Field of view 240 mm wide, 1.00 mm slice spacing; Image size 240x240
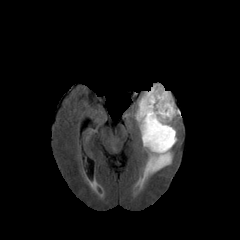
FLAIR MRI.
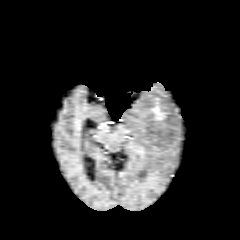
T1-weighted MR image.
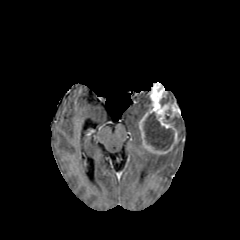
Post-contrast T1-weighted magnetic resonance.
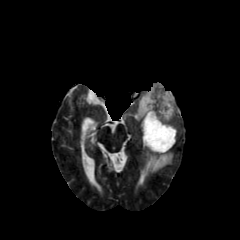
Same slice, T2-weighted MR image.
Enhancing tumor — 138,82,180,154.
Non-enhancing tumor core — 144,113,173,150.
Edema — 137,150,172,186; 134,91,147,123.